Slice 25 of 39; 512x512; Abdomen; CT scan slice
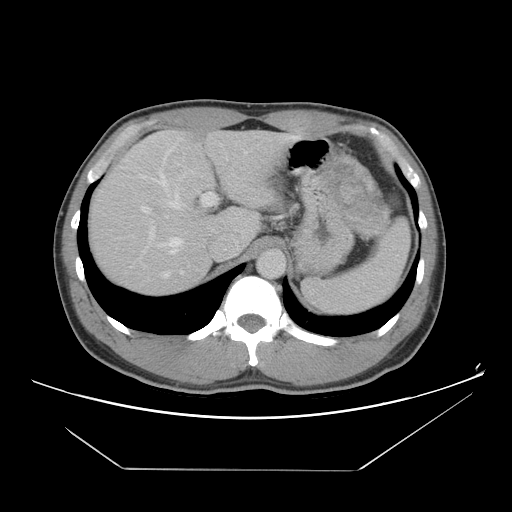 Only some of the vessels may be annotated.
The liver tumor appears at [330,162,386,219]. 12 hepatic vessel regions appear at [180,270,182,273], [165,215,167,217], [141,206,150,212], [151,221,153,223], [159,237,181,253], [140,169,167,191], [168,194,182,208], [202,192,215,205], [162,147,173,164], [162,271,169,277], [244,151,246,153], [148,226,154,245].